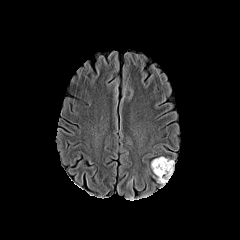
FLAIR MRI.
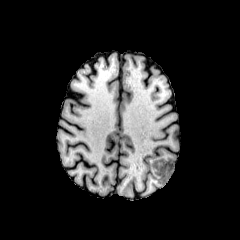
Same slice, T1-weighted magnetic resonance.
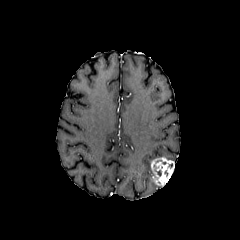
Same slice, post-contrast T1-weighted magnetic resonance.
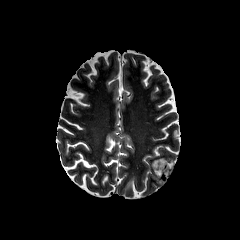
T2-weighted MR.
Brain
{"edema": ["[126, 179, 132, 190]"], "enhancing_tumor": ["[151, 156, 174, 187]"]}